Slice 323/537, CT image, 512x512 px, Field of view 496x496 mm
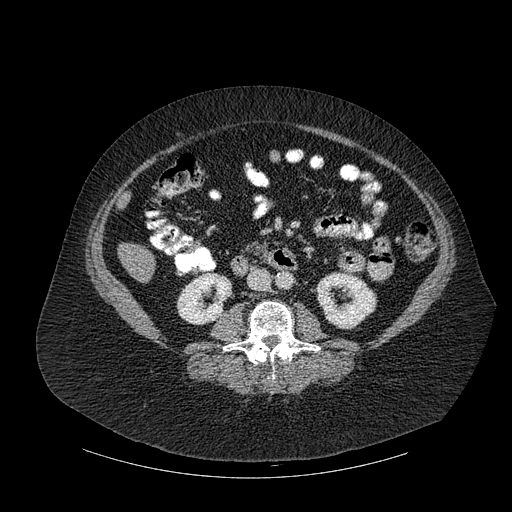 Bone — [x1=223, y1=302, x2=320, y2=363].
Liver — [x1=118, y1=243, x2=156, y2=283], [x1=117, y1=194, x2=124, y2=209].
Kidney — [x1=317, y1=273, x2=375, y2=328], [x1=178, y1=273, x2=231, y2=324].